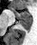 Hippocampus. MR.

Posterior hippocampus — [19, 20, 31, 30].
Anterior hippocampus — [11, 8, 31, 19].